Field of view 35x47 mm | Hippocampus | MRI slice | 35x47 px
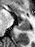 The posterior hippocampus is located at box(17, 21, 29, 30). The anterior hippocampus lies within box(22, 19, 26, 20).